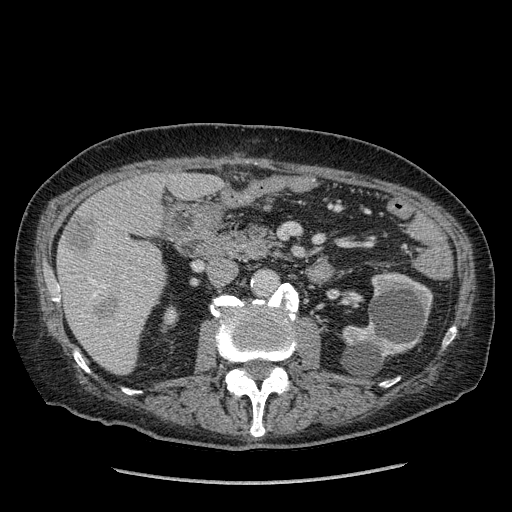 CT slice

3 kidney regions appear at bbox=[372, 273, 432, 318]; bbox=[343, 322, 419, 357]; bbox=[165, 309, 175, 323]. 2 liver lesion regions appear at bbox=[68, 215, 95, 251]; bbox=[95, 295, 117, 318]. The liver is located at bbox=[58, 173, 223, 374].